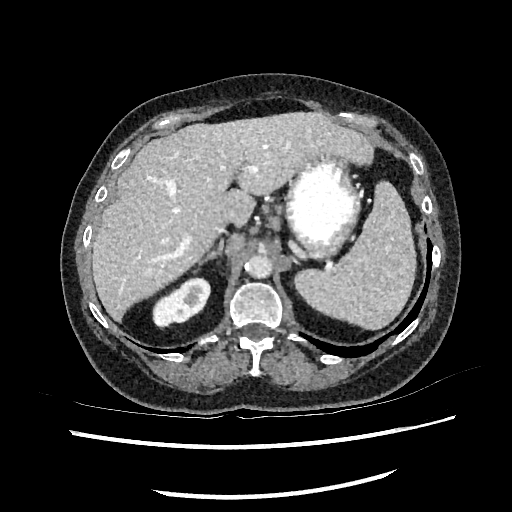 Computed tomography
Kidney at [154, 279, 209, 325].
Liver at [92, 112, 372, 320].